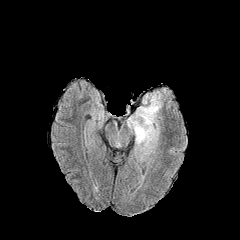
FLAIR MR image.
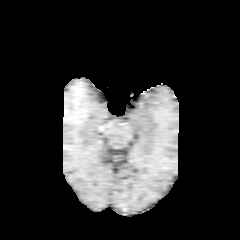
T1-weighted MR image of the same slice.
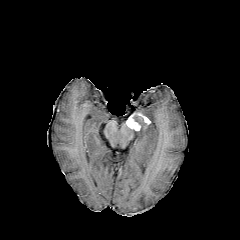
Post-contrast T1-weighted MR image.
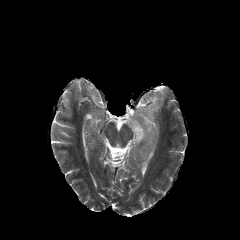
T2-weighted MR.
Head
The enhancing tumor is located at bbox=[126, 111, 151, 132]. The edema is located at bbox=[132, 90, 163, 162].